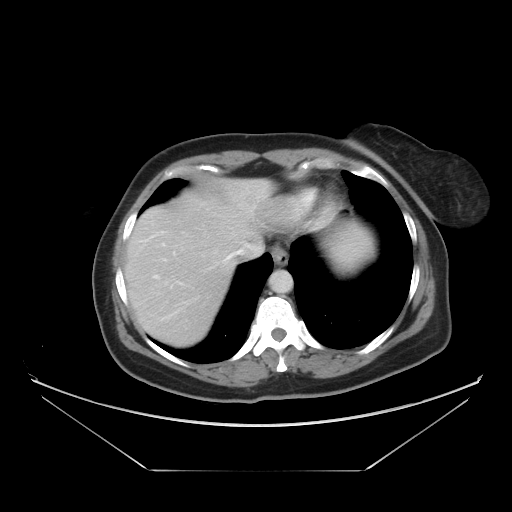 Image size 512x512; CT; Liver

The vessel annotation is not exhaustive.
{
  "hepatic_vessel": [
    "box=[201, 203, 209, 209]"
  ]
}